512x512 px. Abdomen. Field of view 415 mm wide, 5.00 mm slice spacing. CT. 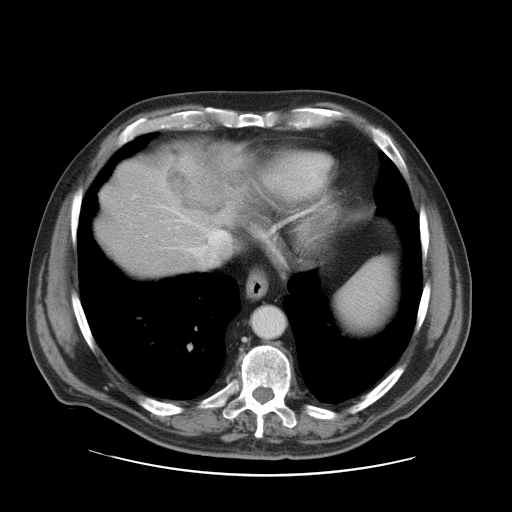 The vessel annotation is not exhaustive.
Hepatic vessel = 189 231 227 255, 159 206 184 217, 212 254 214 256.
Liver tumor = 165 149 245 214.